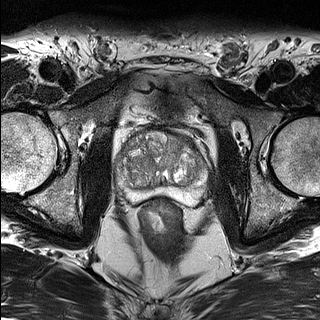
T2-weighted MR.
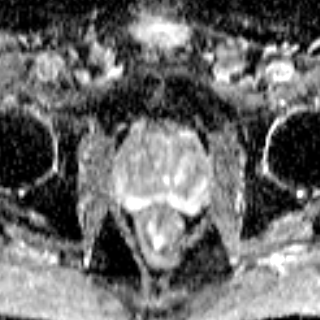
ADC MR.
320x320 px
{
  "prostate_transition_zone": [
    "x1=117 y1=132 x2=204 y2=188"
  ],
  "prostate_peripheral_zone": [
    "x1=117 y1=165 x2=206 y2=204"
  ]
}